Brain. Image width 240 mm.
FLAIR MR.
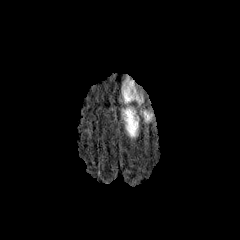
T1-weighted MR.
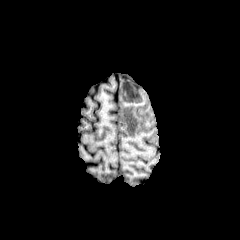
Post-contrast T1-weighted MR.
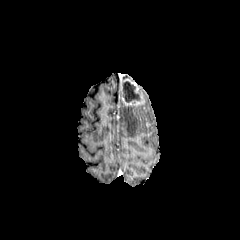
T2-weighted MR.
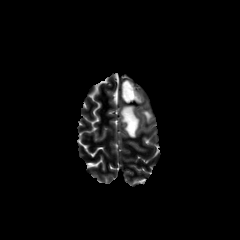
Enhancing tumor = x1=121 y1=78 x2=145 y2=105.
Non-enhancing tumor core = x1=122 y1=81 x2=140 y2=102.
Edema = x1=143 y1=110 x2=153 y2=122, x1=121 y1=107 x2=139 y2=138.